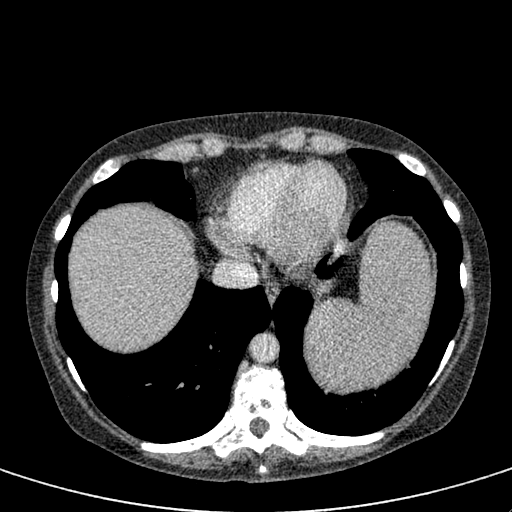

CT slice; Liver

Annotated regions:
• liver: {"x1": 70, "y1": 207, "x2": 194, "y2": 349}